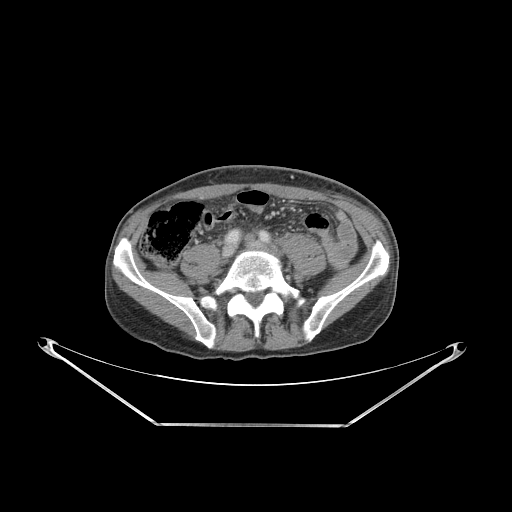
CT slice

4 bone regions are bounded by box(114, 238, 215, 347); box(216, 252, 299, 336); box(304, 241, 388, 340); box(201, 295, 216, 308).